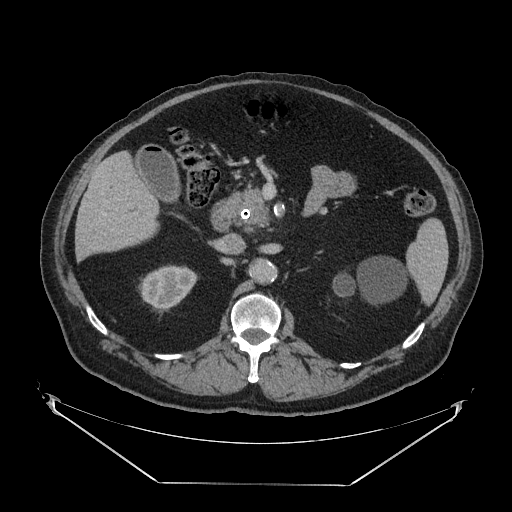
Abdomen. CT slice.
Findings:
- pancreas: [230, 189, 267, 224]